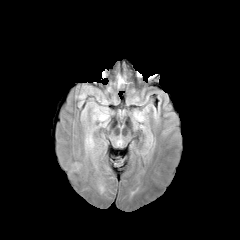
FLAIR MRI.
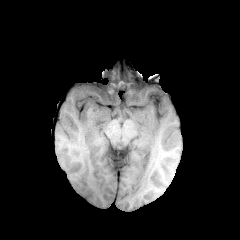
T1-weighted MRI of the same slice.
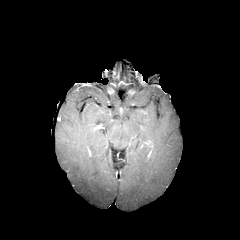
Same slice, post-contrast T1-weighted MRI.
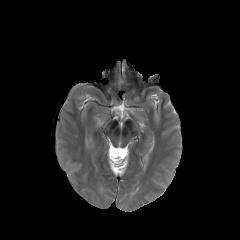
T2-weighted magnetic resonance of the same slice.
Edema — x1=117, y1=74, x2=128, y2=88.